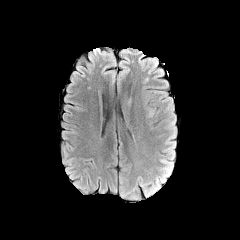
FLAIR MR image.
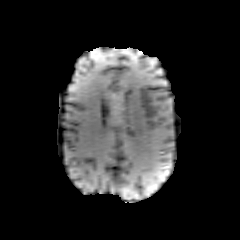
T1-weighted MR.
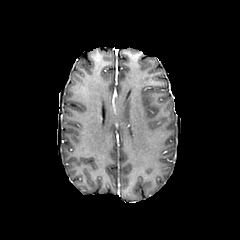
Same slice, post-contrast T1-weighted MR.
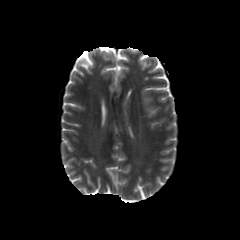
Same slice, T2-weighted MR.
Head; 240x240 px
Edema at (left=167, top=115, right=176, bottom=141).